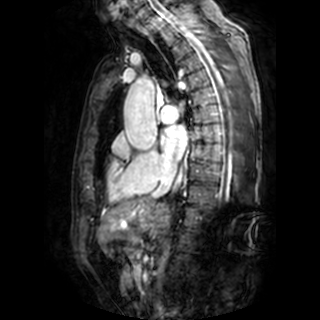

Magnetic resonance
Left atrium at <box>160,125,186,160</box>.